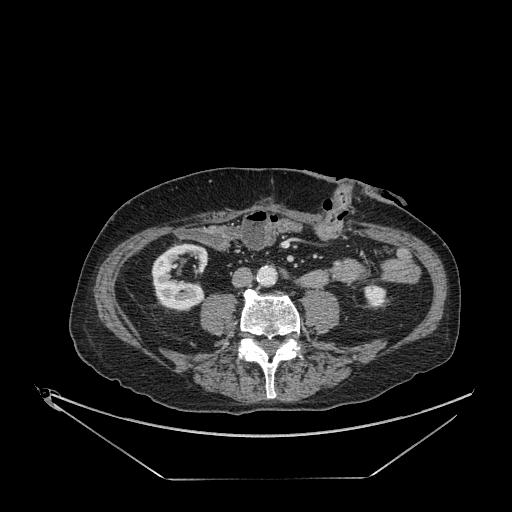
Abdomen; CT
Kidney = 152,244,207,309; 365,285,385,306.